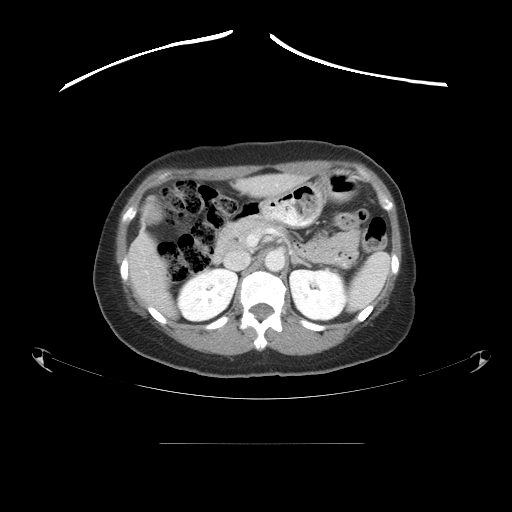 CT scan slice
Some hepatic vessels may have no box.
<segmentation>
  <liver_tumor>142, 200, 161, 221</liver_tumor>
  <hepatic_vessel>225, 252, 249, 271; 275, 184, 276, 186; 145, 271, 147, 273; 248, 235, 257, 245</hepatic_vessel>
</segmentation>